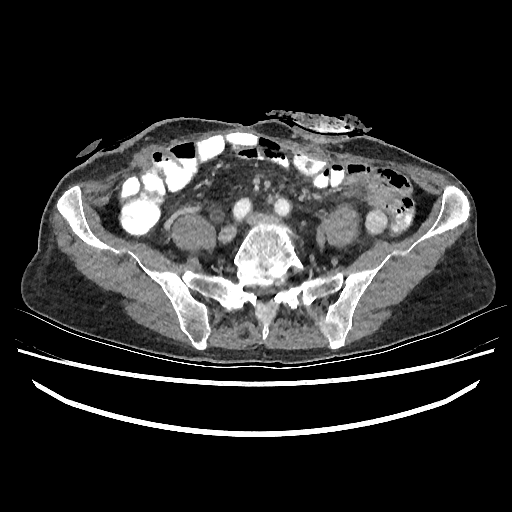

CT slice. Image size 512x512.

Kidney — l=366, t=210, r=386, b=232; l=391, t=250, r=404, b=255.